FLAIR magnetic resonance.
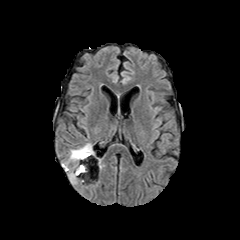
T1-weighted MR image.
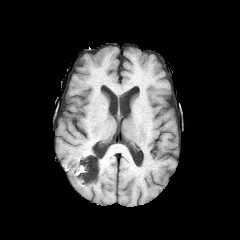
Post-contrast T1-weighted MR.
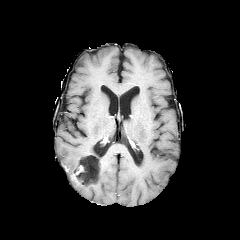
T2-weighted magnetic resonance.
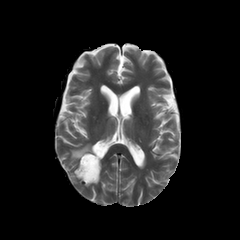
240x240
The edema appears at box=[62, 143, 93, 183]. The non-enhancing tumor core is at box=[78, 148, 95, 177].